Field of view 240x240 mm, Head, Slice 123/155
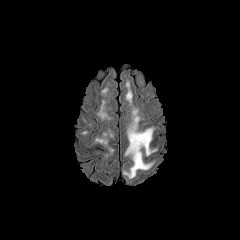
FLAIR MR.
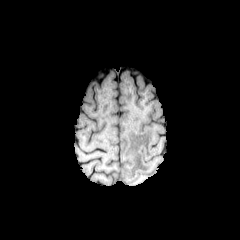
Same slice, T1-weighted MRI.
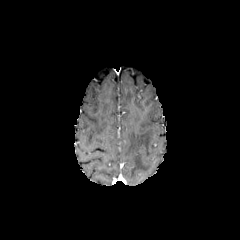
Post-contrast T1-weighted MR.
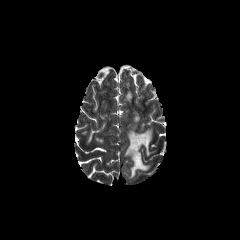
Same slice, T2-weighted magnetic resonance.
Edema = 126:83:132:103, 123:111:156:179.